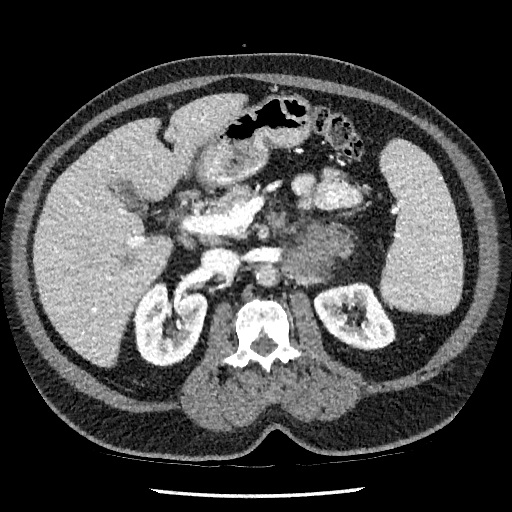 CT slice

The liver is located at [34,93,245,365]. 2 kidney regions are located at [135,281,206,365], [314,284,394,348]. The focal liver lesion is at [122,255,133,270].